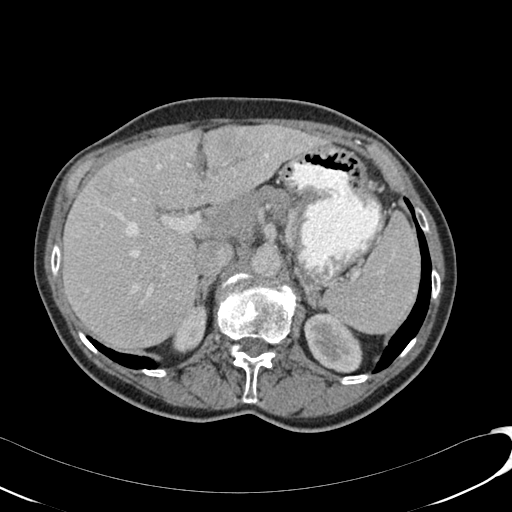
Abdomen, CT
{
  "liver_lesion": [
    "210,167,218,175",
    "212,127,252,164",
    "97,171,113,194",
    "134,311,142,318"
  ],
  "liver": [
    "63,124,325,347",
    "196,222,210,237"
  ],
  "kidney": [
    "305,314,360,371",
    "175,307,205,350"
  ]
}